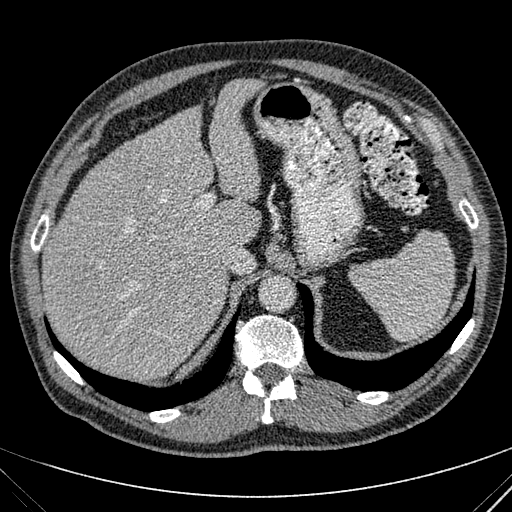
Abdomen, Image size 512x512, Computed tomography

Liver = box=[44, 79, 264, 377].